240x240 px | Slice 98/155 | Head
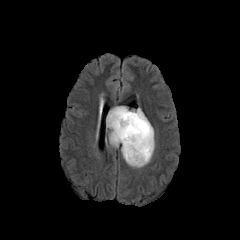
FLAIR magnetic resonance.
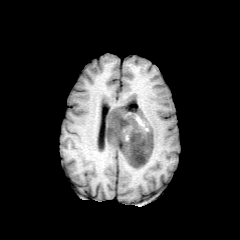
T1-weighted MRI of the same slice.
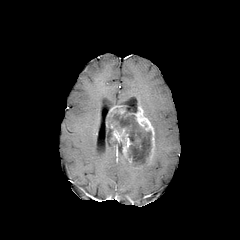
Post-contrast T1-weighted MR image.
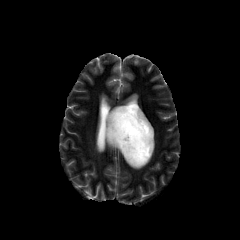
T2-weighted MR image of the same slice.
The non-enhancing tumor core appears at [x1=106, y1=106, x2=152, y2=163]. 2 edema regions are bounded by [x1=122, y1=140, x2=155, y2=168], [x1=105, y1=137, x2=116, y2=149]. 2 enhancing tumor regions appear at [x1=133, y1=107, x2=154, y2=154], [x1=112, y1=128, x2=131, y2=158].